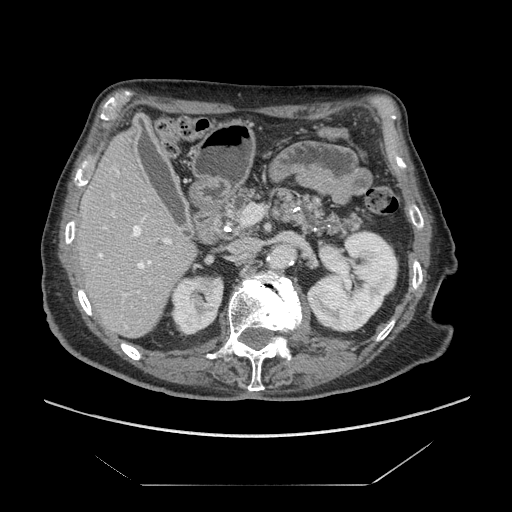
Computed tomography. 512x512 px.
The pancreas is at (x1=210, y1=181, x2=371, y2=242).